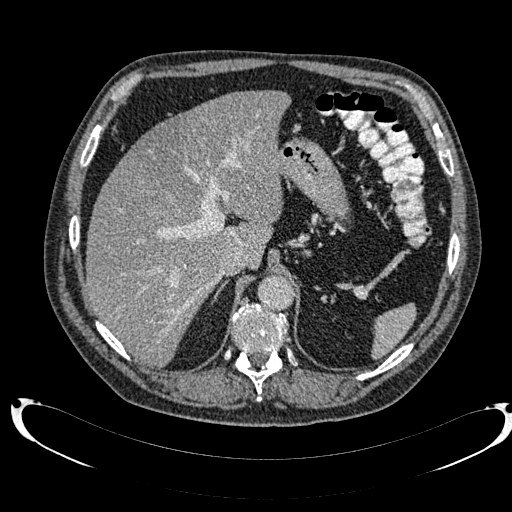
Abdomen. CT scan slice. Image size 512x512. Focal liver lesion: bounding box [132, 94, 240, 204].
Liver: bounding box [86, 90, 289, 366].